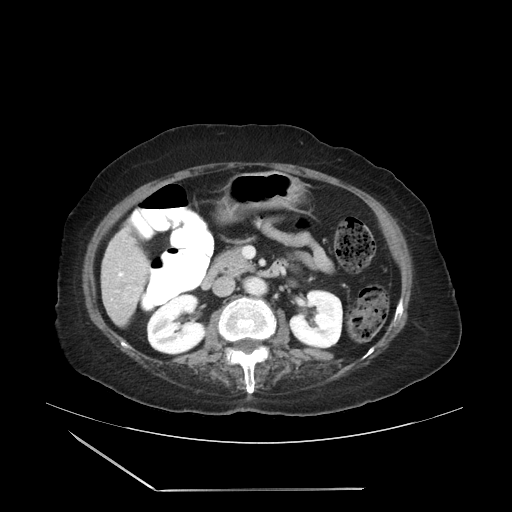
Abdomen, Computed tomography
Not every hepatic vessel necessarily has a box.
Liver tumor: <box>120,283,142,305</box>.
Hepatic vessel: <box>115,290,118,292</box>, <box>131,258,148,278</box>, <box>118,264,120,266</box>, <box>121,233,126,240</box>, <box>117,268,123,279</box>.